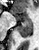
MRI slice

2 anterior hippocampus regions are located at l=14, t=14, r=19, b=21; l=21, t=13, r=28, b=20. The posterior hippocampus appears at l=16, t=21, r=31, b=36.